MR 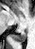
Segmented structures:
* posterior hippocampus: 11,31,26,42